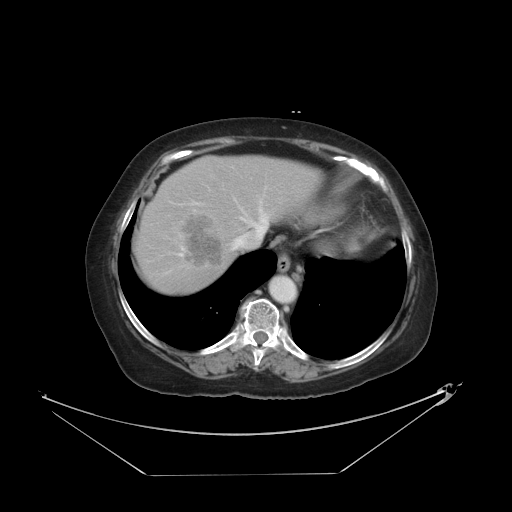
Liver; CT image
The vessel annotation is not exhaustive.
2 hepatic vessel regions appear at box=[239, 206, 242, 210]; box=[232, 200, 268, 248]. The liver tumor lies within box=[180, 214, 224, 266].